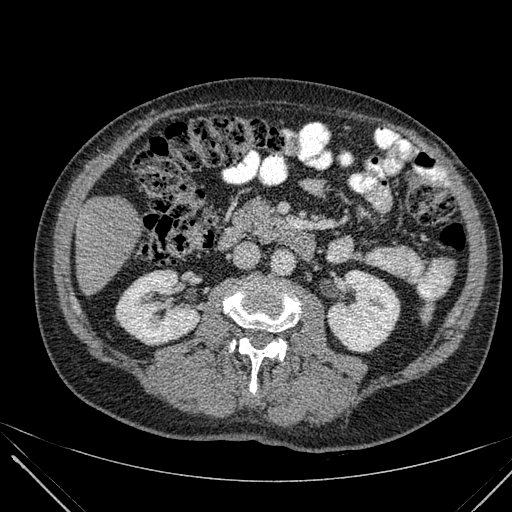
Abdomen | CT
The liver appears at (76,196,141,293). 2 kidney regions are bounded by (328,271,399,351), (116,271,198,343).